FLAIR MR image.
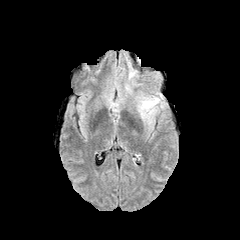
T1-weighted magnetic resonance.
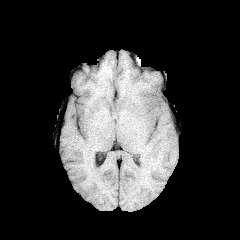
Post-contrast T1-weighted MR.
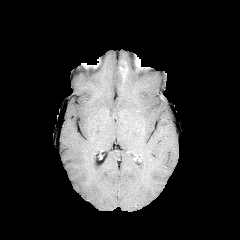
T2-weighted magnetic resonance.
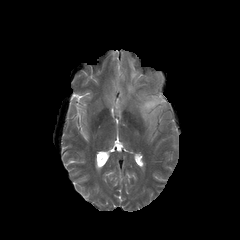
Brain
Edema — [126,84,132,93], [136,92,163,125], [128,64,136,82].